FLAIR MR.
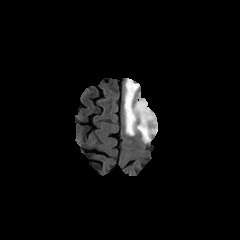
T1-weighted magnetic resonance.
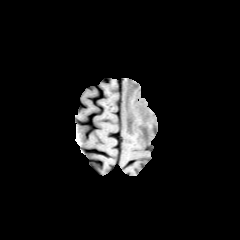
Post-contrast T1-weighted MR image.
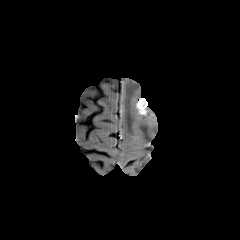
T2-weighted MR.
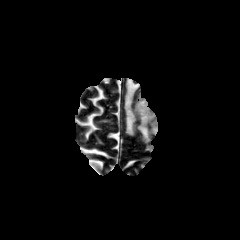
Brain
edema:
  - bbox=[123, 78, 157, 144]
non-enhancing_tumor_core:
  - bbox=[144, 107, 153, 118]
enhancing_tumor:
  - bbox=[136, 97, 149, 115]